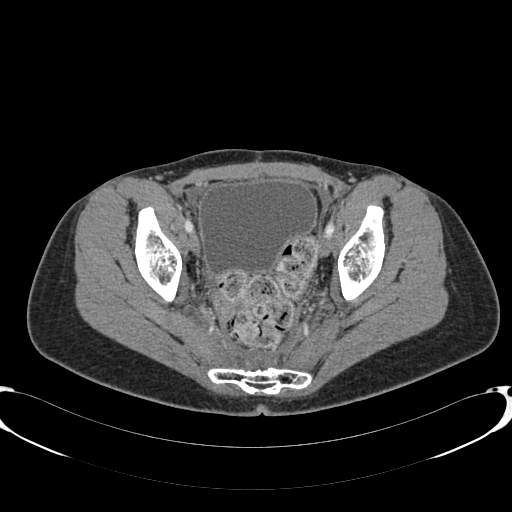

CT image; Lower abdomen
Urinary bladder: <box>201,182,314,273</box>.